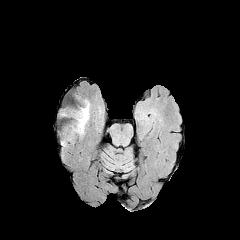
FLAIR MR.
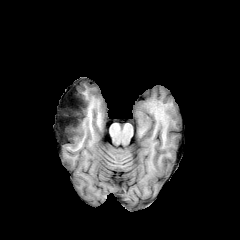
T1-weighted MRI.
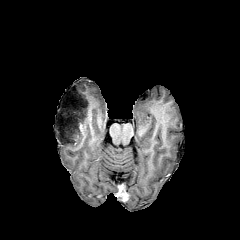
Post-contrast T1-weighted magnetic resonance.
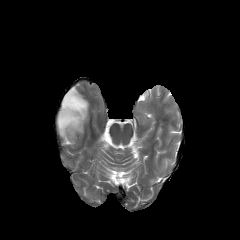
T2-weighted MR.
{"non-enhancing_tumor_core": ["<box>60,99,90,143</box>"]}